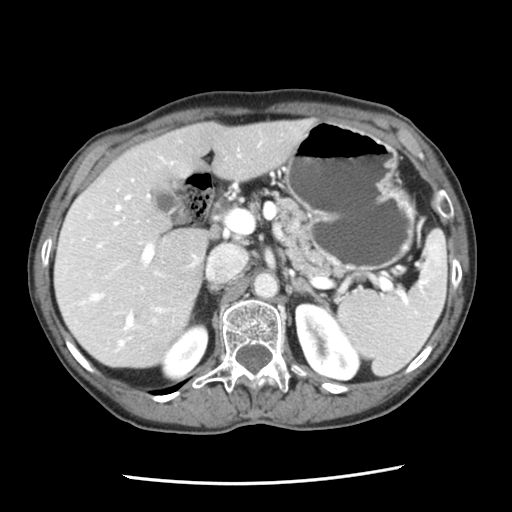
512x512 px | Abdomen | CT slice
Pancreas = bbox(260, 190, 345, 279); bbox(209, 206, 246, 243).